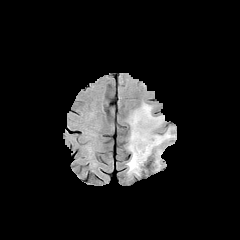
FLAIR MRI.
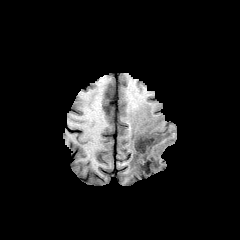
T1-weighted magnetic resonance.
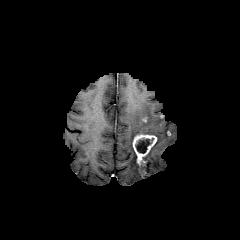
Post-contrast T1-weighted MR of the same slice.
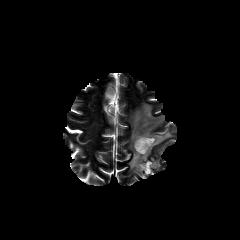
T2-weighted magnetic resonance.
Head; 240x240 px
<segmentation>
  <edema>region(142, 130, 172, 166); region(127, 104, 161, 175)</edema>
  <non-enhancing_tumor_core>region(136, 139, 149, 153)</non-enhancing_tumor_core>
  <enhancing_tumor>region(132, 134, 157, 164)</enhancing_tumor>
</segmentation>